Head
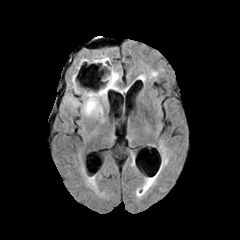
FLAIR MR image.
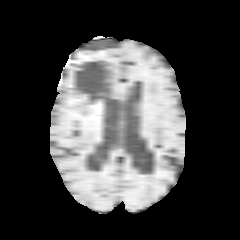
T1-weighted MRI.
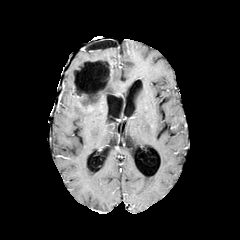
Post-contrast T1-weighted MR image of the same slice.
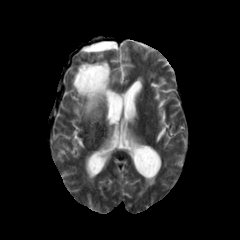
T2-weighted MR of the same slice.
* edema: x1=66 y1=66 x2=127 y2=117, x1=97 y1=54 x2=111 y2=70
* non-enhancing tumor core: x1=74 y1=64 x2=109 y2=100